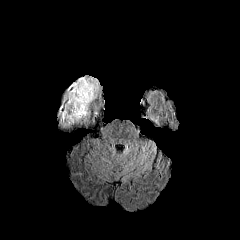
FLAIR magnetic resonance.
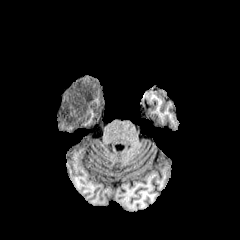
T1-weighted MR image.
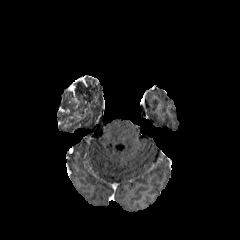
Post-contrast T1-weighted MR image.
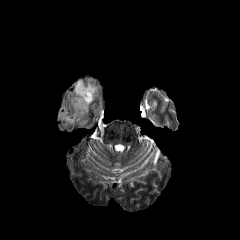
Same slice, T2-weighted MRI.
Non-enhancing tumor core: bounding box 57, 75, 102, 131.
Enhancing tumor: bounding box 67, 84, 78, 102; 73, 76, 87, 86.